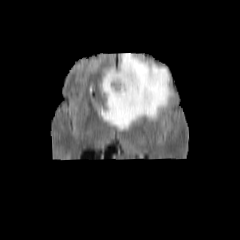
FLAIR MR image.
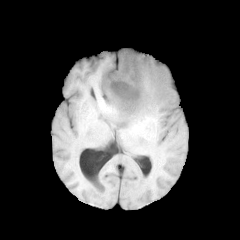
T1-weighted MRI.
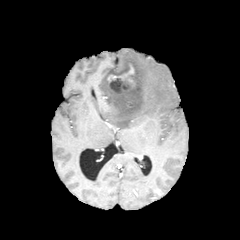
Post-contrast T1-weighted MR image.
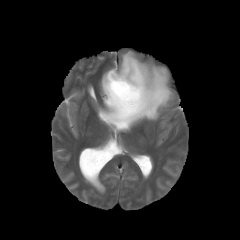
T2-weighted MR image.
Brain, 240x240 px
{"edema": ["rect(98, 51, 174, 130)"], "enhancing_tumor": ["rect(107, 65, 133, 81)"], "non-enhancing_tumor_core": ["rect(109, 65, 130, 75)", "rect(105, 62, 145, 112)"]}